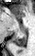
MRI slice; Medial temporal lobe
Segmented structures:
• posterior hippocampus: (12,33,26,46)